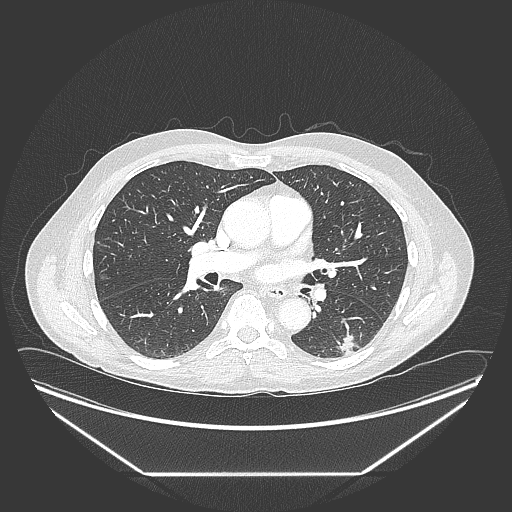

CT image

The lung tumor lies within (x1=330, y1=333, x2=360, y2=357).